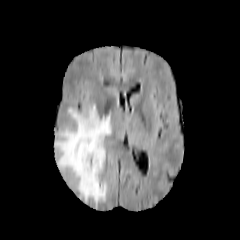
FLAIR MR image.
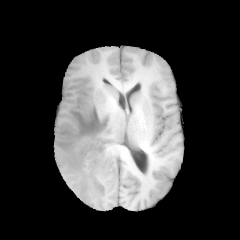
T1-weighted MR image.
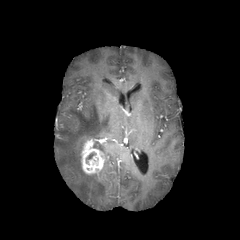
Post-contrast T1-weighted MR of the same slice.
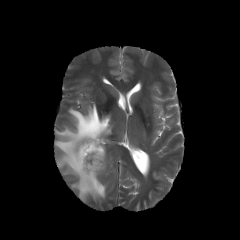
Same slice, T2-weighted MR image.
240x240.
The enhancing tumor lies within l=81, t=139, r=104, b=174. The non-enhancing tumor core appears at l=85, t=151, r=94, b=163. The edema appears at l=54, t=105, r=112, b=203.